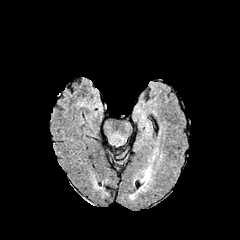
FLAIR MR image.
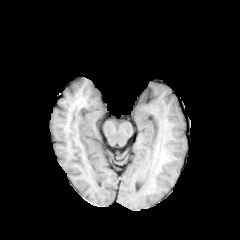
T1-weighted MR of the same slice.
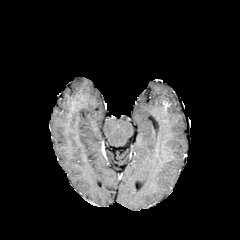
Post-contrast T1-weighted MR of the same slice.
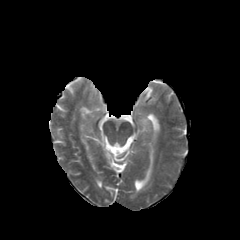
T2-weighted MRI of the same slice.
Brain; Image size 240x240
edema:
  - 138,169,150,190